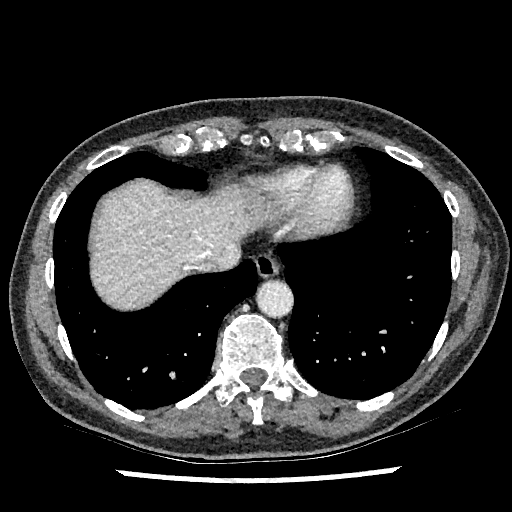 CT image
liver:
  - [91,181,266,309]